Slice index 36. CT scan slice. Image size 512x512.
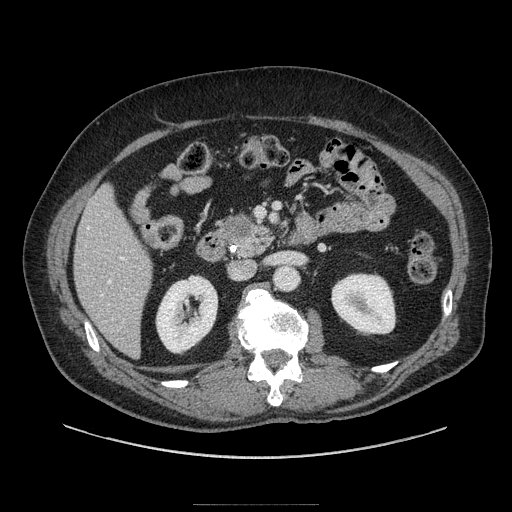
The pancreas appears at (left=219, top=214, right=270, bottom=256). The pancreatic tumor is bounded by (left=230, top=216, right=251, bottom=236).